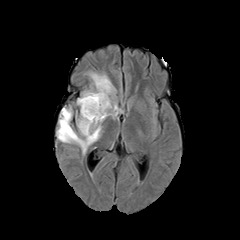
FLAIR MR.
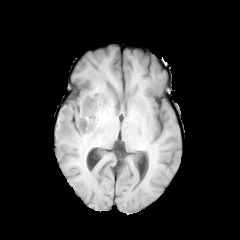
Same slice, T1-weighted magnetic resonance.
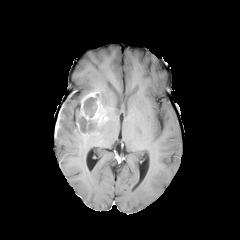
Post-contrast T1-weighted MR image.
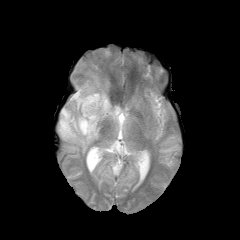
T2-weighted MR.
Head.
enhancing tumor: [81,92,106,120] | non-enhancing tumor core: [83,97,96,117], [76,109,104,131] | edema: [57,70,123,155]